FLAIR MR.
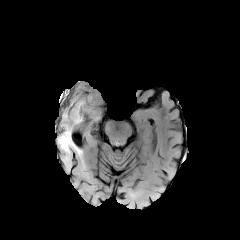
T1-weighted MR image.
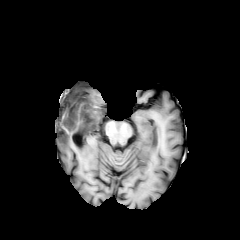
Post-contrast T1-weighted MRI.
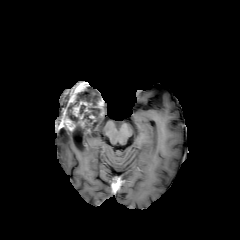
T2-weighted MRI.
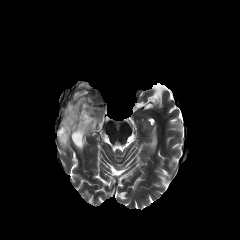
Brain; 240x240 px
2 enhancing tumor regions are bounded by 60, 110, 74, 130; 72, 101, 89, 123. The non-enhancing tumor core appears at 63, 86, 95, 130. 2 edema regions are bounded by 80, 86, 103, 121; 57, 129, 82, 160.